FLAIR magnetic resonance.
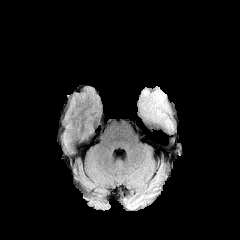
T1-weighted MR.
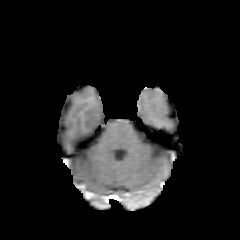
Post-contrast T1-weighted MR.
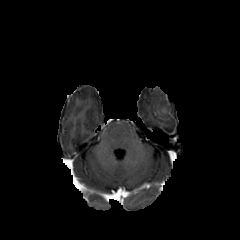
T2-weighted magnetic resonance.
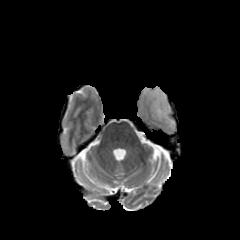
{
  "edema": [
    "bbox=[153, 92, 168, 117]"
  ]
}